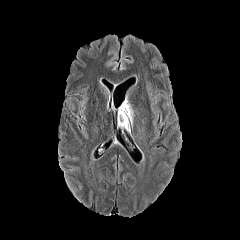
FLAIR MRI.
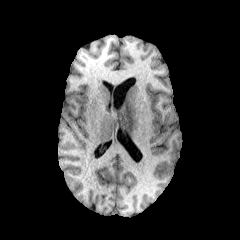
T1-weighted MR of the same slice.
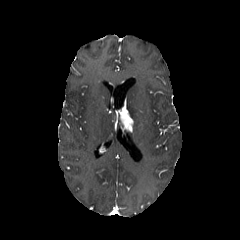
Post-contrast T1-weighted MRI.
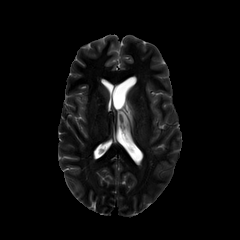
T2-weighted MR of the same slice.
Brain. Image size 240x240.
Enhancing tumor — [x1=118, y1=98, x2=133, y2=132].